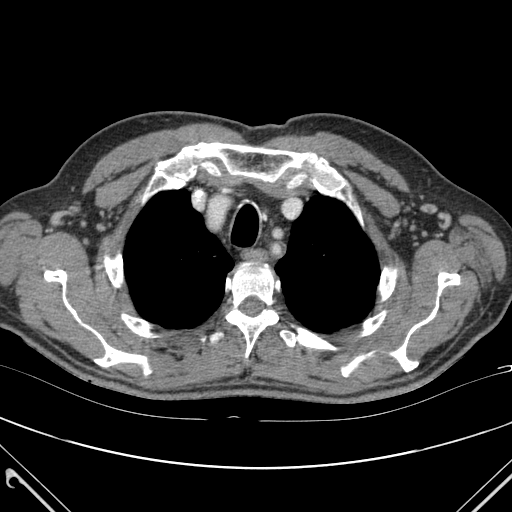

CT
Lung: 123:189:233:328, 275:195:380:333.
Bone: 226:263:279:357, 379:268:396:300, 341:355:363:376, 104:254:122:287, 362:311:385:335, 147:142:345:196, 391:272:459:371, 122:314:151:337, 44:270:150:374, 280:328:335:349.